FLAIR MRI.
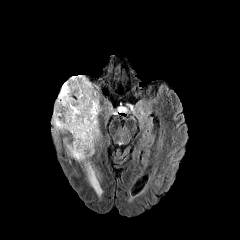
T1-weighted MR.
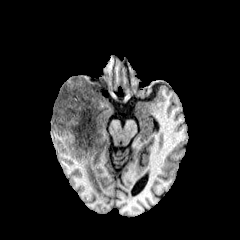
Post-contrast T1-weighted MR.
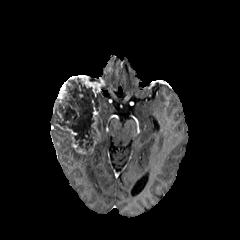
T2-weighted MR.
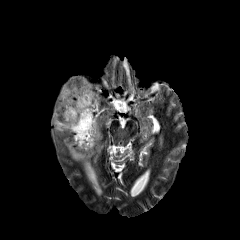
Findings:
• enhancing tumor: bbox=[57, 81, 66, 102]; bbox=[65, 127, 87, 154]; bbox=[91, 106, 100, 140]; bbox=[70, 75, 105, 92]
• edema: bbox=[63, 139, 102, 196]; bbox=[100, 97, 108, 106]
• non-enhancing tumor core: bbox=[51, 77, 102, 151]